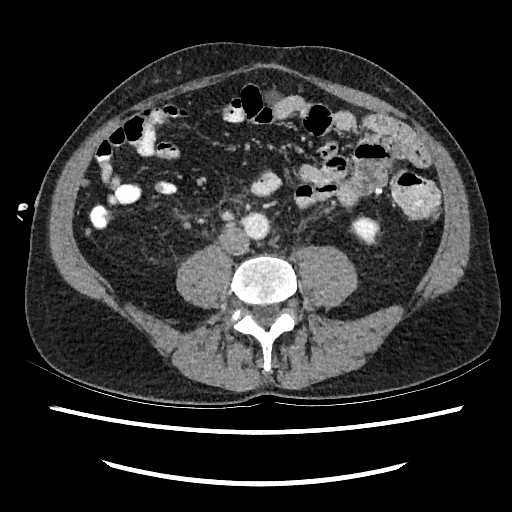 Abdomen, CT scan slice
kidney: (x1=354, y1=219, x2=376, y2=239)